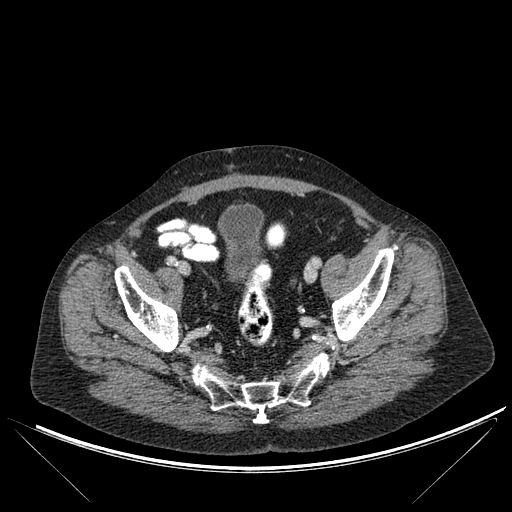
CT image
3 bone regions are bounded by 332,246,397,340; 115,266,178,351; 192,353,329,423.